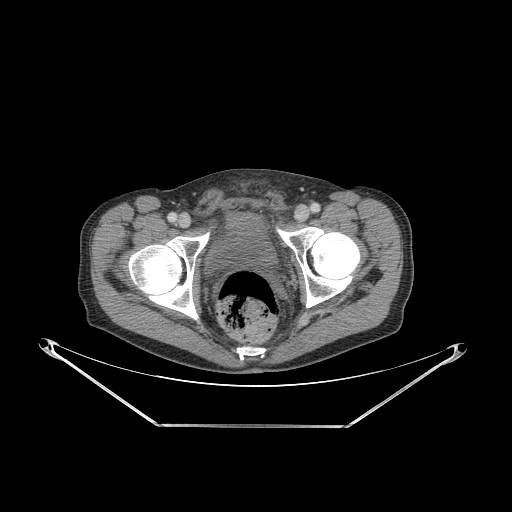
CT image

bone: 237 347 265 359, 128 232 209 319, 277 227 359 307